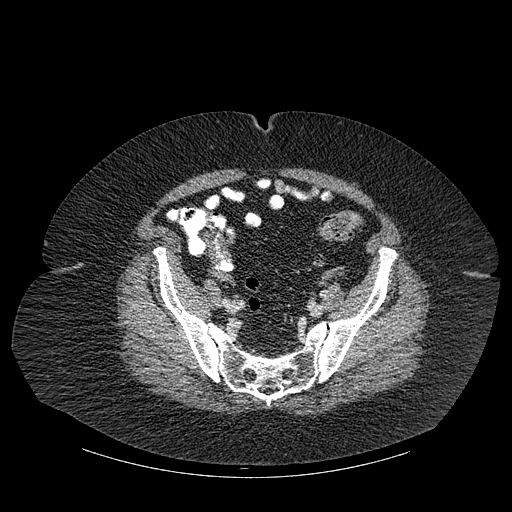
Computed tomography

{
  "bone": [
    "(x1=153, y1=247, x2=397, y2=405)",
    "(x1=222, y1=188, x2=238, y2=199)"
  ]
}